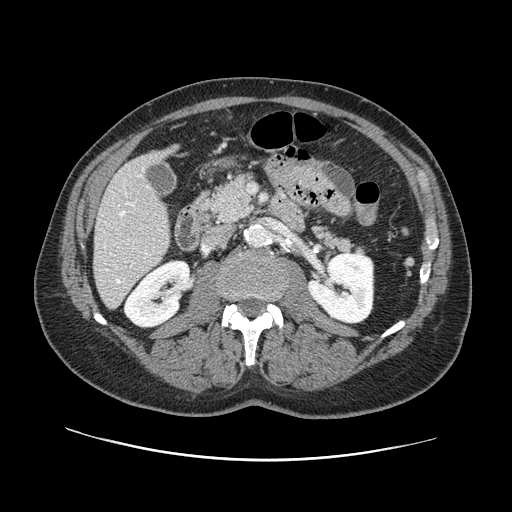
CT. 2 pancreas regions appear at 311:217:363:255, 197:171:257:223.